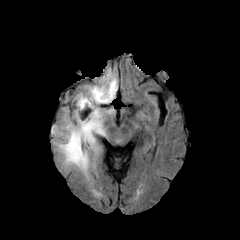
FLAIR magnetic resonance.
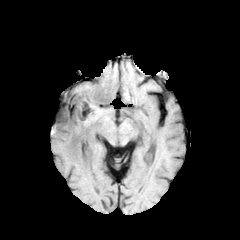
Same slice, T1-weighted MR image.
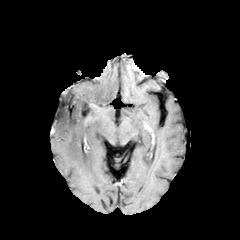
Post-contrast T1-weighted MRI.
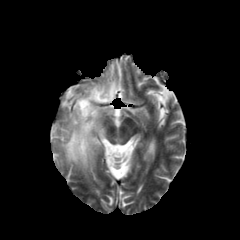
T2-weighted MRI.
Brain
{"edema": ["51,67,117,181"]}